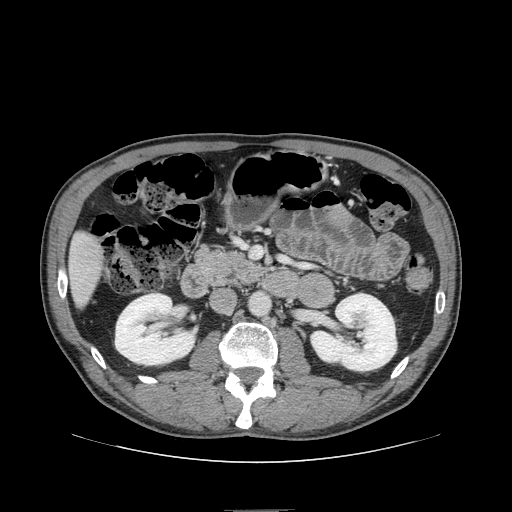 Computed tomography

The pancreas is located at rect(197, 247, 267, 287).